Head, 240x240
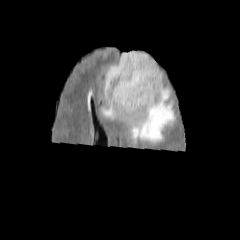
FLAIR MR image.
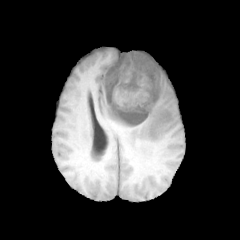
T1-weighted magnetic resonance.
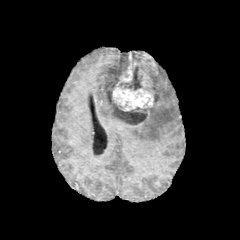
Post-contrast T1-weighted MR image.
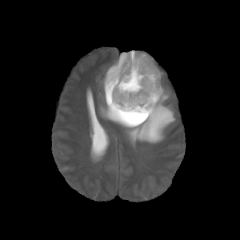
T2-weighted magnetic resonance.
2 edema regions appear at bbox=[154, 61, 163, 82]; bbox=[99, 85, 175, 147]. The enhancing tumor appears at bbox=[112, 52, 154, 110]. 2 non-enhancing tumor core regions appear at bbox=[118, 51, 162, 105]; bbox=[104, 53, 150, 125].